Brain; Field of view 240x240 mm
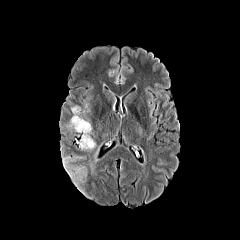
FLAIR magnetic resonance.
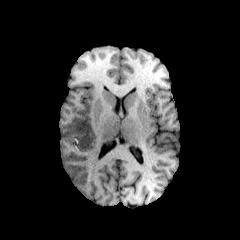
T1-weighted MR image.
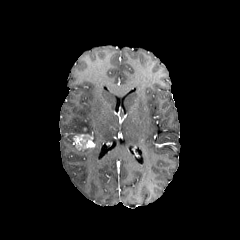
Post-contrast T1-weighted MR.
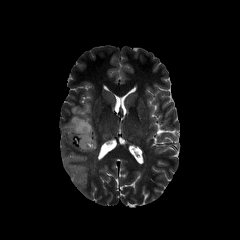
T2-weighted MRI of the same slice.
Enhancing tumor: bounding box left=73, top=134, right=95, bottom=154.
Edema: bounding box left=84, top=143, right=103, bottom=172; left=67, top=166, right=84, bottom=182; left=66, top=106, right=91, bottom=135; left=62, top=156, right=74, bottom=166.